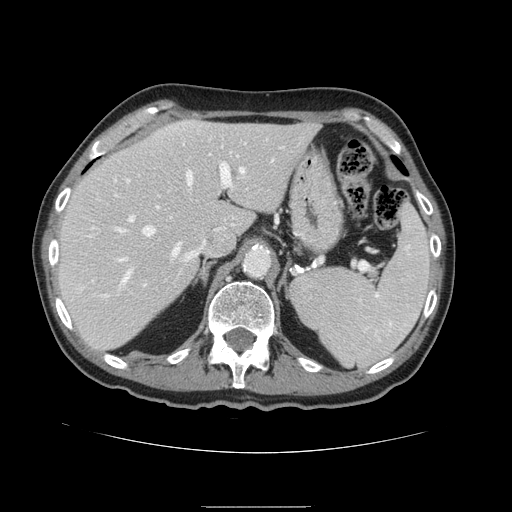

Abdomen, CT slice
The spleen lies within [x1=290, y1=204, x2=429, y2=366].